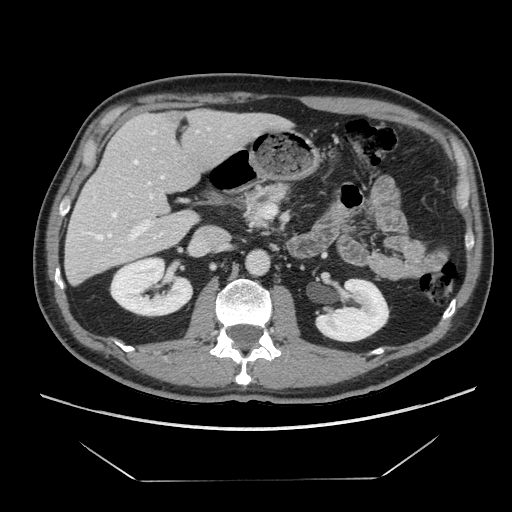

Image size 512x512, CT

* pancreas: (247, 184, 288, 221)